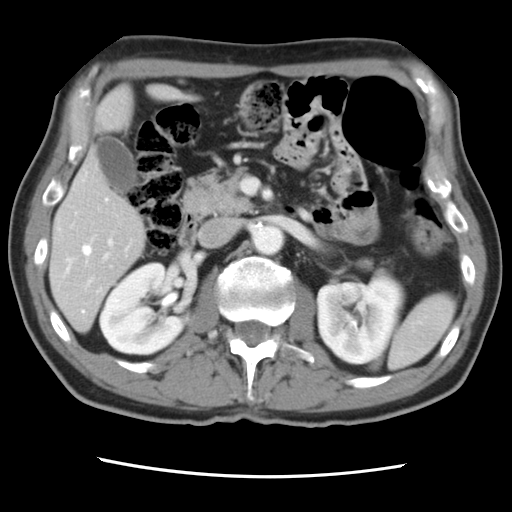 Liver | 512x512 | CT image
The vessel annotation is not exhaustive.
7 hepatic vessel regions are located at left=66, top=259, right=71, bottom=272; left=104, top=254, right=108, bottom=258; left=109, top=239, right=112, bottom=244; left=82, top=311, right=84, bottom=312; left=83, top=245, right=91, bottom=254; left=98, top=290, right=99, bottom=291; left=106, top=198, right=107, bottom=200.